FLAIR MR.
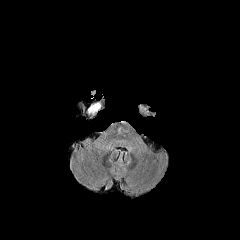
T1-weighted MR image.
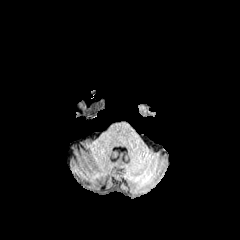
Post-contrast T1-weighted MR image.
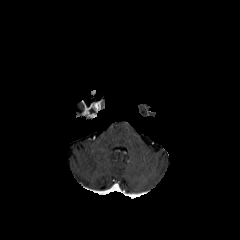
T2-weighted MR image.
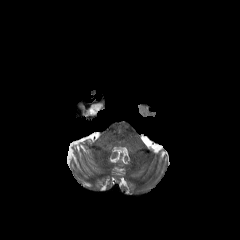
Brain
<segmentation>
  <enhancing_tumor><box>76,96,104,121</box></enhancing_tumor>
  <non-enhancing_tumor_core><box>76,102,83,114</box></non-enhancing_tumor_core>
</segmentation>